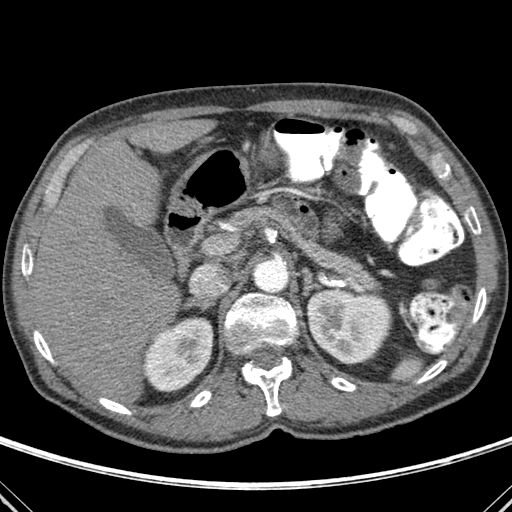 CT scan slice

2 kidney regions are located at 145, 320, 212, 390; 308, 290, 388, 362. 3 liver regions are bounded by 129, 119, 216, 152; 33, 141, 180, 402; 170, 192, 179, 209. 11 bone regions are bounded by 473, 288, 486, 322; 225, 293, 297, 354; 417, 360, 446, 383; 465, 206, 480, 234; 439, 164, 449, 177; 242, 357, 291, 416; 190, 390, 211, 406; 21, 246, 32, 275; 331, 377, 355, 391; 99, 398, 131, 414; 34, 331, 53, 362.